FLAIR MRI.
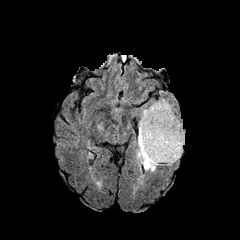
T1-weighted magnetic resonance.
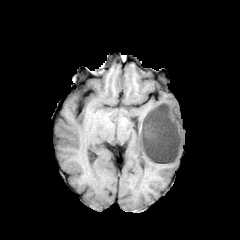
Post-contrast T1-weighted MR image.
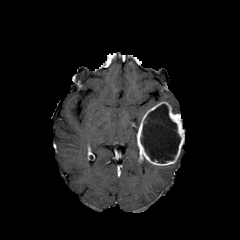
T2-weighted MR image.
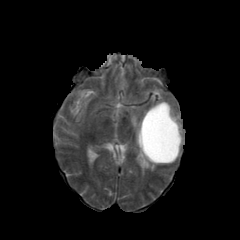
240x240 px | Brain
edema:
  - box(133, 102, 158, 123)
  - box(141, 160, 158, 172)
non-enhancing_tumor_core:
  - box(142, 104, 179, 163)
enhancing_tumor:
  - box(136, 101, 184, 165)